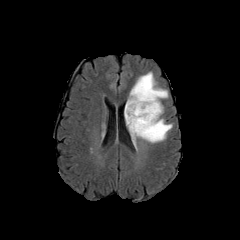
FLAIR MRI.
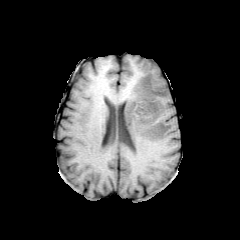
T1-weighted MRI.
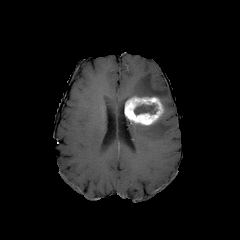
Post-contrast T1-weighted MR.
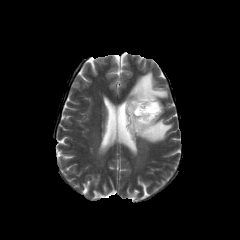
T2-weighted MR of the same slice.
Head
The enhancing tumor is located at x1=124, y1=95, x2=164, y2=125. The non-enhancing tumor core is bounded by x1=134, y1=105, x2=155, y2=114. 2 edema regions are located at x1=126, y1=117, x2=172, y2=149; x1=128, y1=72, x2=168, y2=99.